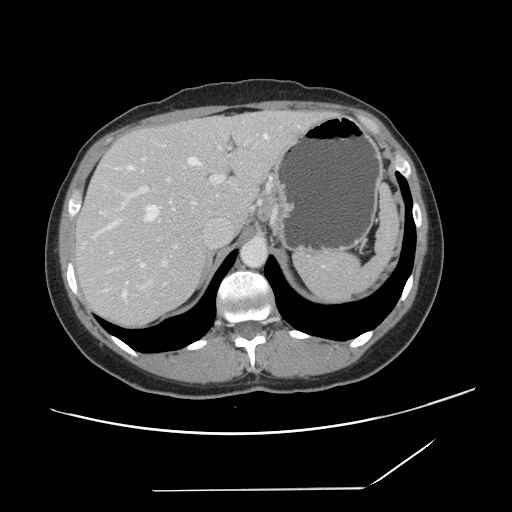

CT slice
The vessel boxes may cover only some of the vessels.
Top 15 of 22 hepatic vessel regions = 128 166 133 169, 161 261 166 266, 244 142 247 144, 211 175 223 183, 122 291 126 299, 264 134 267 138, 188 157 200 165, 145 205 159 220, 218 147 220 148, 100 211 102 213, 121 187 147 207, 102 221 117 230, 140 281 151 288, 116 167 118 168, 141 263 144 267.